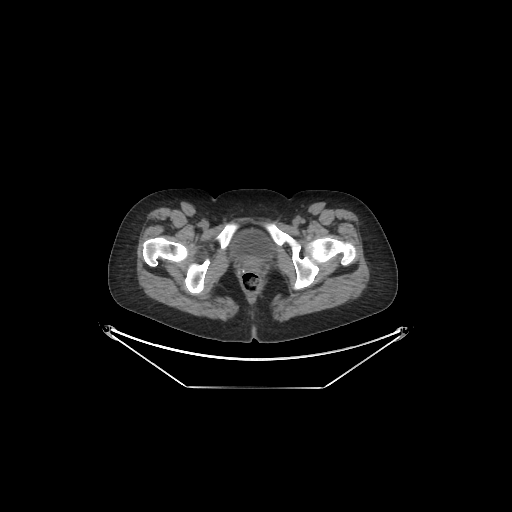
CT scan slice
urinary_bladder:
  - {"x1": 225, "y1": 228, "x2": 278, "y2": 266}